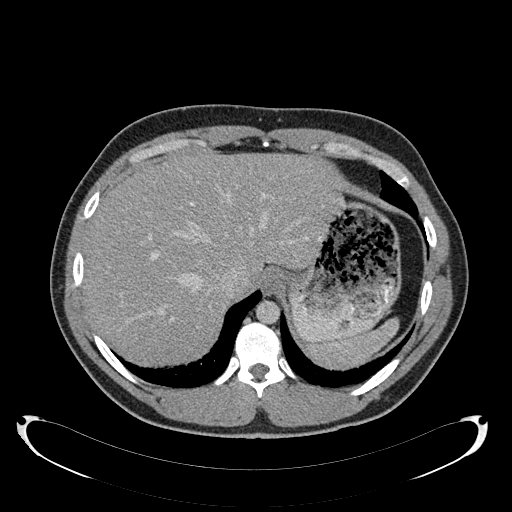

CT image
The liver lies within x1=83, y1=154, x2=338, y2=362.